Lower abdomen. CT slice.

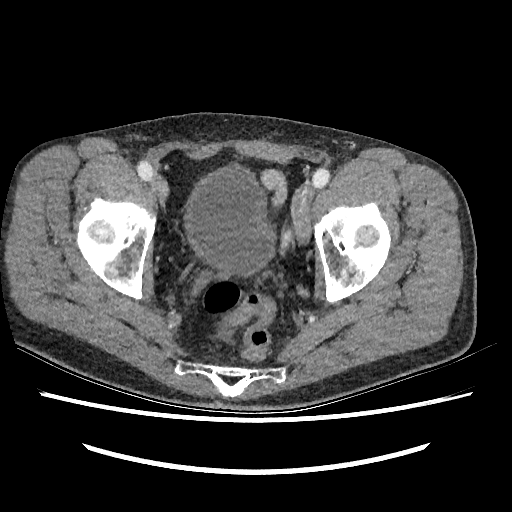 Urinary bladder: bounding box (x1=188, y1=169, x2=270, y2=275).